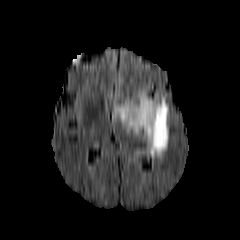
FLAIR MR.
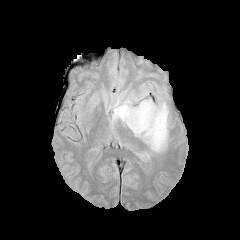
T1-weighted MR of the same slice.
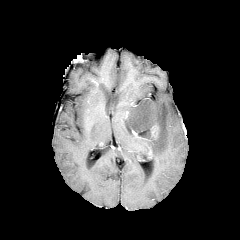
Post-contrast T1-weighted magnetic resonance.
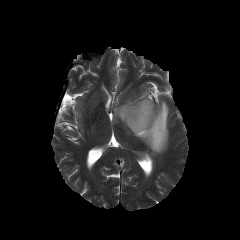
T2-weighted MR image of the same slice.
240x240 px
The edema lies within rect(112, 88, 169, 158).